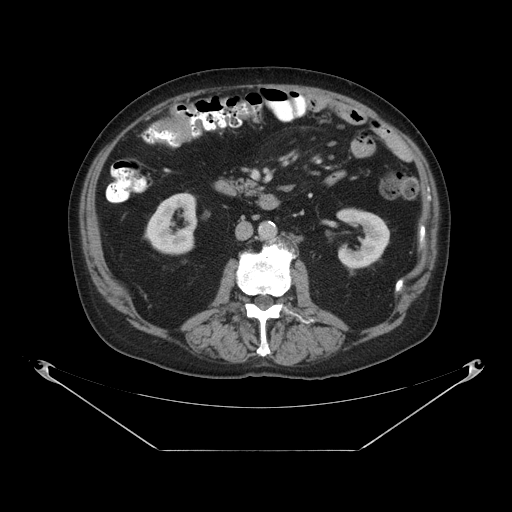 CT image
<segmentation>
  <colon_tumor><box>153,107,190,143</box></colon_tumor>
</segmentation>